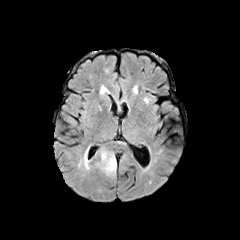
FLAIR MRI.
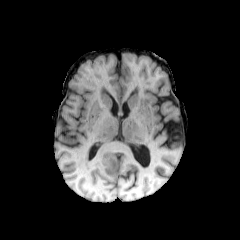
T1-weighted magnetic resonance.
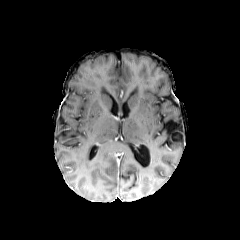
Post-contrast T1-weighted MR.
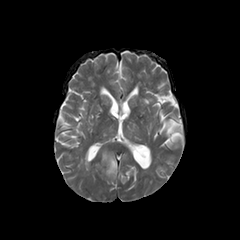
T2-weighted magnetic resonance of the same slice.
• edema: (78, 146, 90, 170), (96, 148, 116, 175)